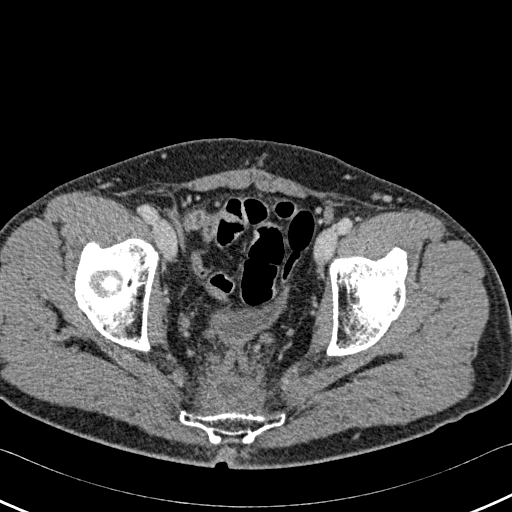

512x512. Computed tomography.

Bone at l=327, t=248, r=407, b=355; l=75, t=239, r=157, b=350; l=180, t=411, r=284, b=443.